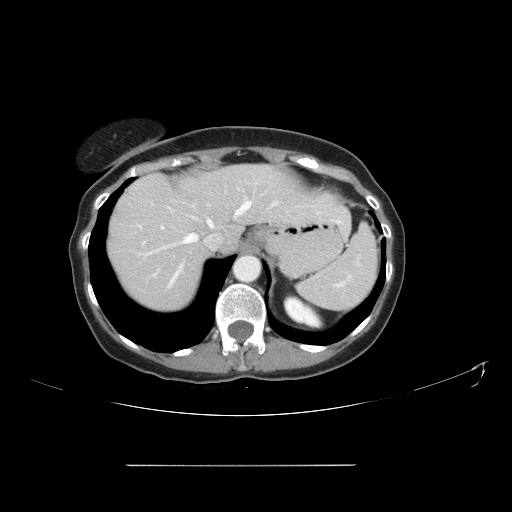 Computed tomography
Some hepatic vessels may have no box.
Segmented structures:
* hepatic vessel: (161, 226, 163, 228), (271, 202, 277, 205), (154, 273, 156, 275), (183, 233, 197, 242), (207, 220, 212, 227), (140, 244, 177, 255), (234, 201, 250, 218)